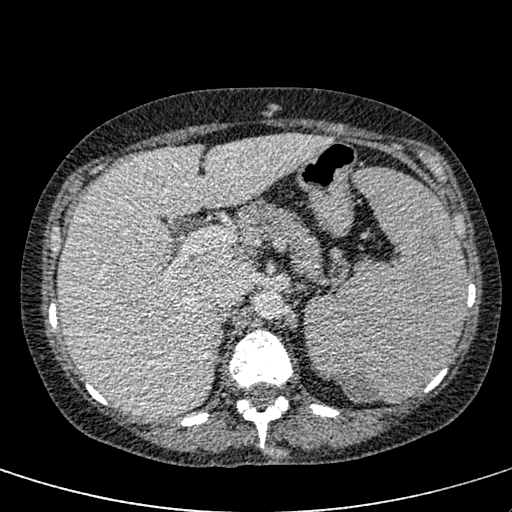

Computed tomography.

<segmentation>
  <liver>(58, 135, 333, 418)</liver>
</segmentation>